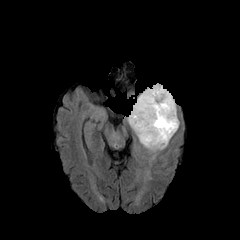
FLAIR MRI.
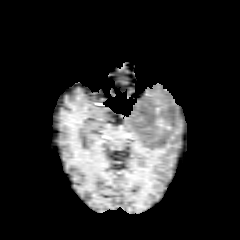
T1-weighted MR image.
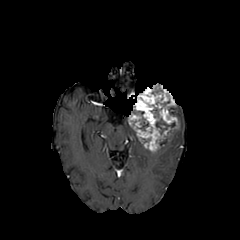
Same slice, post-contrast T1-weighted MR.
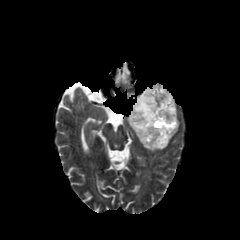
T2-weighted magnetic resonance of the same slice.
edema: bbox=[145, 121, 179, 154] | enhancing tumor: bbox=[128, 84, 178, 150] | non-enhancing tumor core: bbox=[168, 106, 177, 118]; bbox=[151, 106, 175, 133]